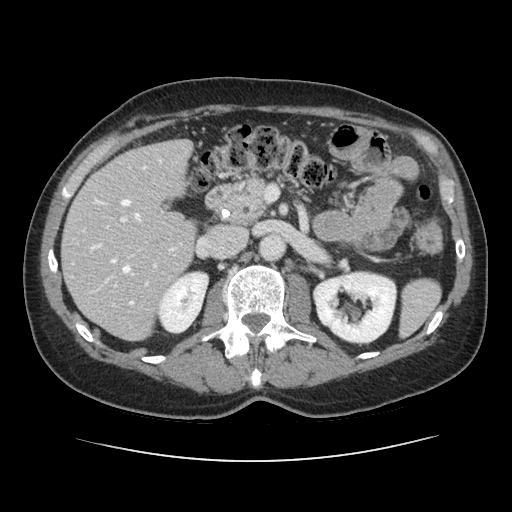 Abdomen. CT slice.
Segmented structures:
- pancreas: <bbox>226, 179, 265, 223</bbox>